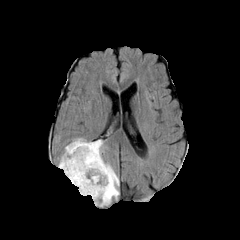
FLAIR MR.
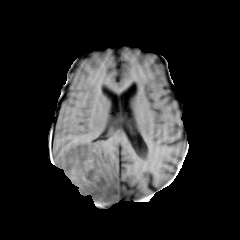
Same slice, T1-weighted MR.
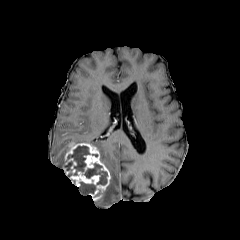
Same slice, post-contrast T1-weighted MR.
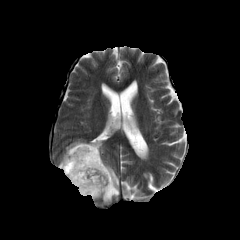
T2-weighted magnetic resonance of the same slice.
Image size 240x240
2 non-enhancing tumor core regions are located at bbox(84, 163, 107, 184); bbox(67, 146, 89, 175). The enhancing tumor appears at bbox(63, 142, 111, 200). 4 edema regions appear at bbox(76, 148, 87, 157); bbox(79, 183, 93, 195); bbox(58, 145, 69, 168); bbox(90, 140, 119, 205).